FLAIR MRI.
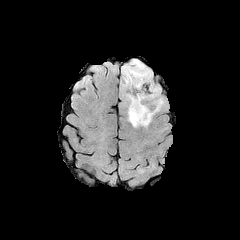
T1-weighted magnetic resonance.
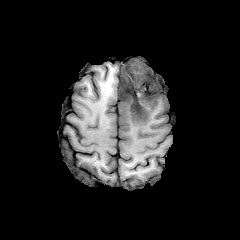
Post-contrast T1-weighted MRI.
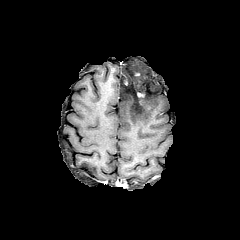
T2-weighted magnetic resonance.
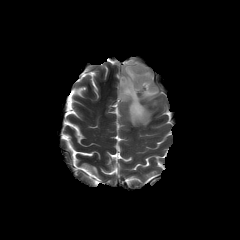
{
  "edema": [
    "[120, 59, 161, 127]"
  ],
  "non-enhancing_tumor_core": [
    "[123, 72, 153, 101]",
    "[133, 103, 142, 115]"
  ]
}